Field of view 240 mm wide, 1.00 mm slice spacing | Head | Slice 46 of 155
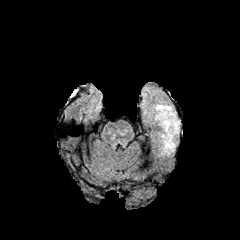
FLAIR MR.
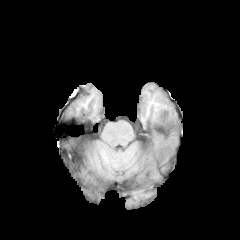
T1-weighted MR image of the same slice.
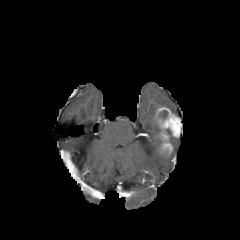
Post-contrast T1-weighted MRI of the same slice.
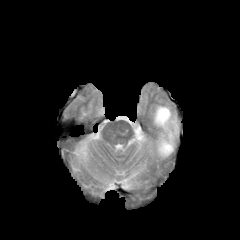
Same slice, T2-weighted magnetic resonance.
enhancing tumor: box(153, 106, 182, 157) | edema: box(151, 101, 174, 118)